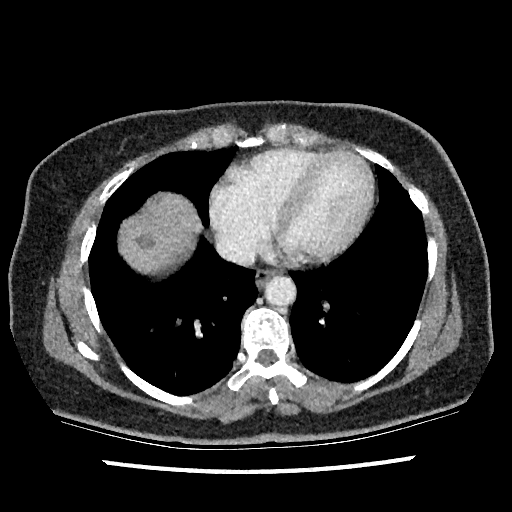

Abdomen. CT slice.
liver_lesion:
  - {"x1": 137, "y1": 234, "x2": 155, "y2": 249}
  - {"x1": 153, "y1": 195, "x2": 163, "y2": 202}
liver:
  - {"x1": 121, "y1": 195, "x2": 197, "y2": 270}